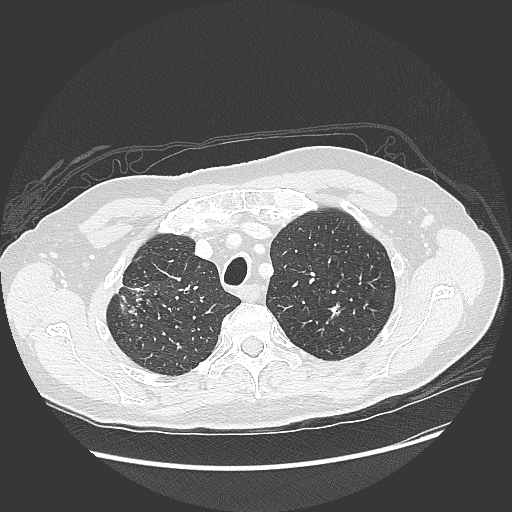

Thorax | CT image | 512x512

The lung tumor is at 117,285,147,316.